Field of view 240 mm wide, 1.00 mm slice spacing | 240x240
FLAIR MR.
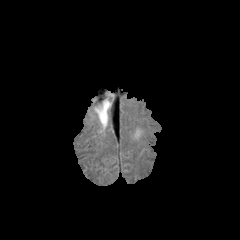
T1-weighted MR.
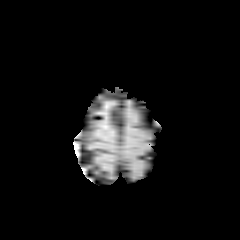
Post-contrast T1-weighted magnetic resonance.
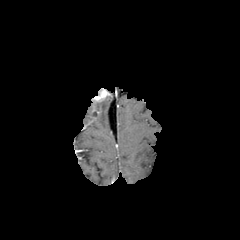
T2-weighted MRI.
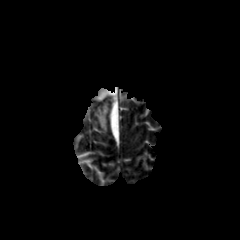
The edema is bounded by bbox(92, 98, 111, 132).